Image size 512x512 | CT slice | Slice index 247 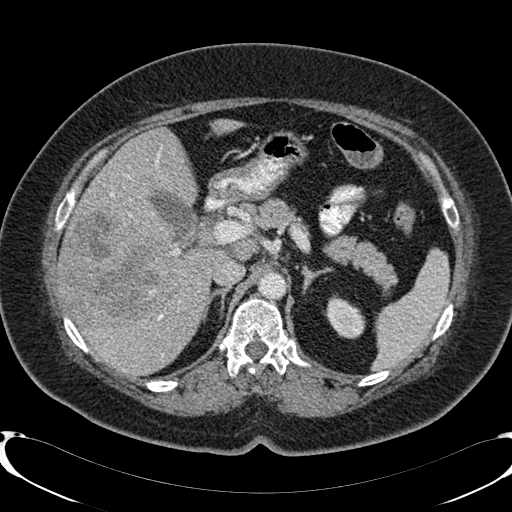 Hepatic lesion at <bbox>58, 212, 174, 328</bbox>.
Liver at <bbox>61, 127, 227, 374</bbox>, <bbox>217, 120, 235, 131</bbox>.
Kidney at <bbox>327, 299, 363, 336</bbox>.